FLAIR MRI.
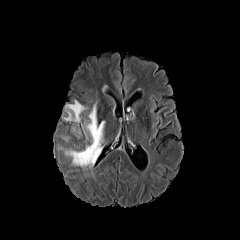
T1-weighted magnetic resonance.
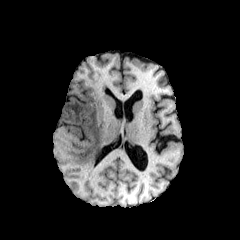
Post-contrast T1-weighted MR.
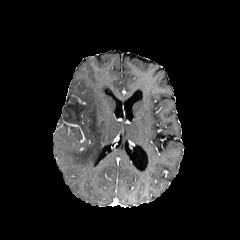
T2-weighted MR.
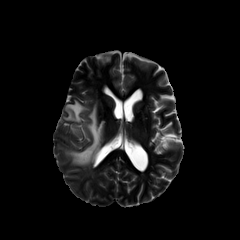
Image size 240x240.
2 edema regions appear at 65,100,84,122; 65,103,105,168.